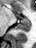 Hippocampus, MRI, Image size 36x48
Posterior hippocampus at l=15, t=20, r=31, b=32.
Anterior hippocampus at l=22, t=18, r=27, b=19.